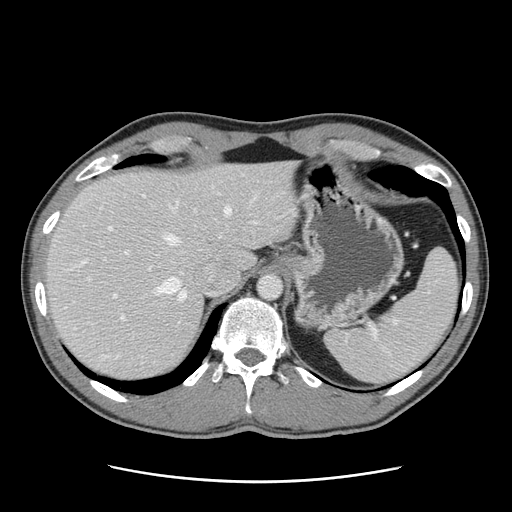

Liver. Computed tomography. Image size 512x512.

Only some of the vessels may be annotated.
The top 15 hepatic vessel regions (of 18) appear at bbox(66, 268, 71, 269); bbox(113, 294, 115, 296); bbox(169, 206, 174, 209); bbox(224, 206, 229, 214); bbox(121, 315, 124, 319); bbox(176, 202, 177, 206); bbox(155, 277, 185, 299); bbox(251, 195, 256, 201); bbox(108, 227, 111, 229); bbox(78, 259, 86, 265); bbox(142, 194, 144, 196); bbox(165, 234, 178, 244); bbox(148, 267, 150, 269); bbox(124, 250, 128, 253); bbox(252, 221, 256, 223).